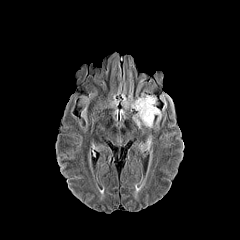
FLAIR MR image.
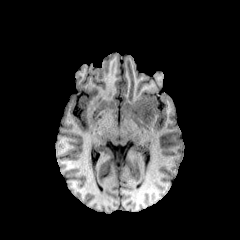
Same slice, T1-weighted MR image.
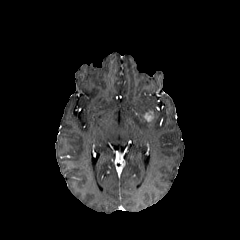
Post-contrast T1-weighted MRI.
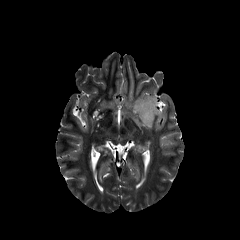
T2-weighted MR image.
Annotated regions:
- edema: (160, 94, 171, 114), (130, 91, 162, 128)
- enhancing tumor: (144, 111, 153, 122)